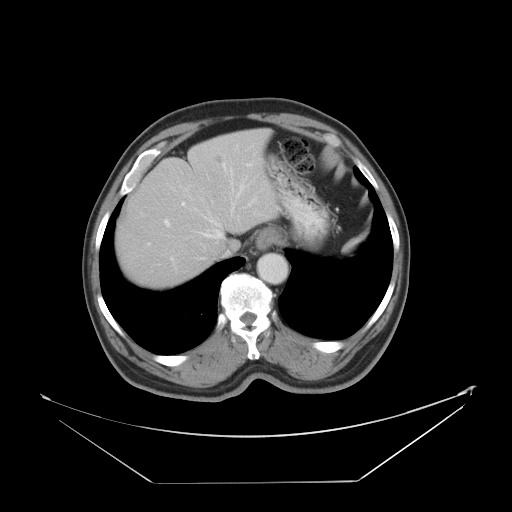 CT scan slice; Image size 512x512
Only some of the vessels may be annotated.
15 hepatic vessel regions are located at <box>247,196,257,206</box>, <box>251,179,253,182</box>, <box>199,197,203,200</box>, <box>164,219,169,226</box>, <box>182,202,184,205</box>, <box>221,163,249,197</box>, <box>243,163,252,166</box>, <box>236,145,237,149</box>, <box>230,199,236,212</box>, <box>171,187,173,188</box>, <box>147,242,150,245</box>, <box>201,210,222,243</box>, <box>247,144,254,150</box>, <box>237,215,239,219</box>, <box>170,257,175,267</box>.